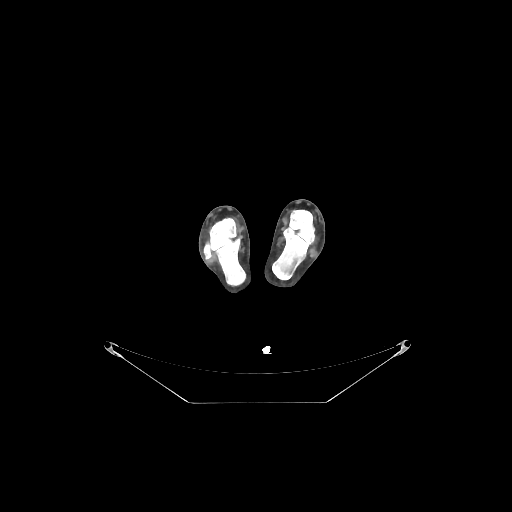 Computed tomography
{"bone": ["(x1=204, y1=218, x2=245, y2=285)", "(x1=272, y1=210, x2=314, y2=279)"]}